Image size 512x512. Slice 558 of 846. CT scan slice.
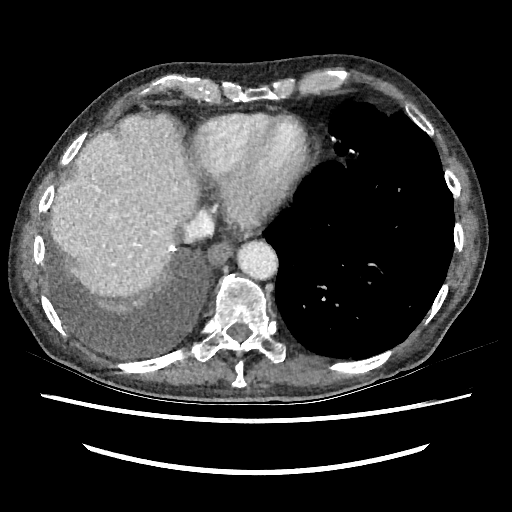
Liver at x1=51, y1=115, x2=197, y2=295.